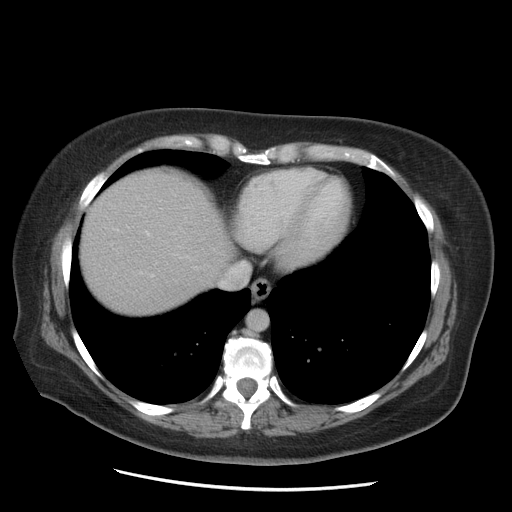 Computed tomography

The liver is at (81, 170, 232, 314).